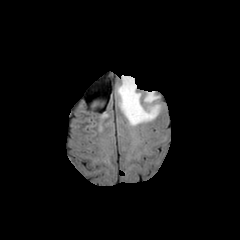
FLAIR MR.
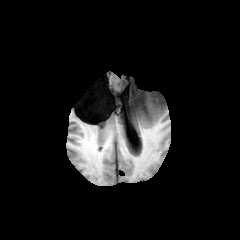
Same slice, T1-weighted MR image.
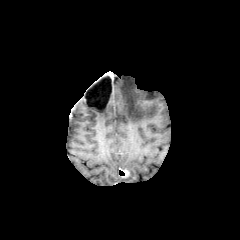
Post-contrast T1-weighted magnetic resonance.
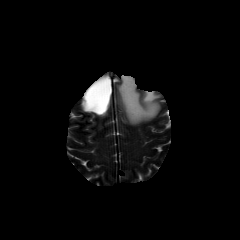
T2-weighted magnetic resonance of the same slice.
Brain
edema: (left=117, top=76, right=160, bottom=125)